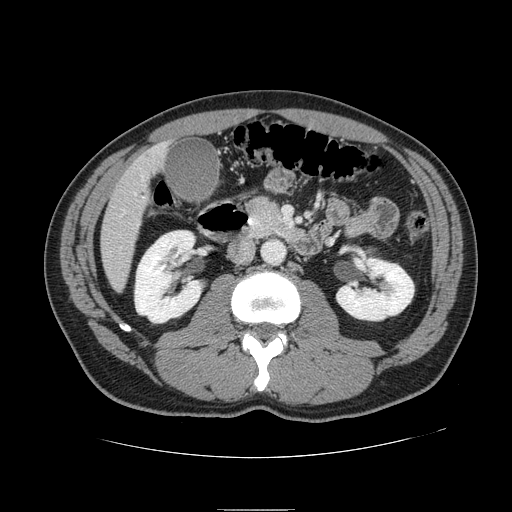 CT scan slice | Image size 512x512

The pancreas is at 247,198,300,239.